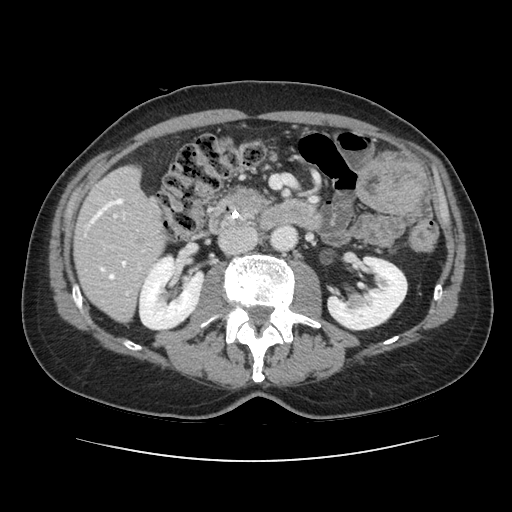

512x512 px | CT image
The pancreatic tumor is located at 235 194 252 208. The pancreas is located at 230 190 264 219.